Slice index 65; CT
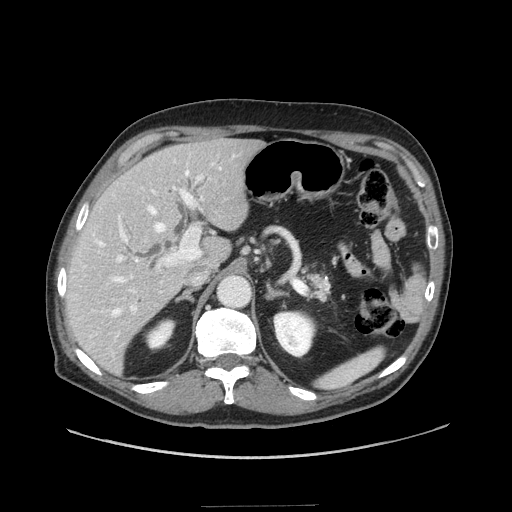

The pancreas lies within bbox(308, 271, 327, 299).